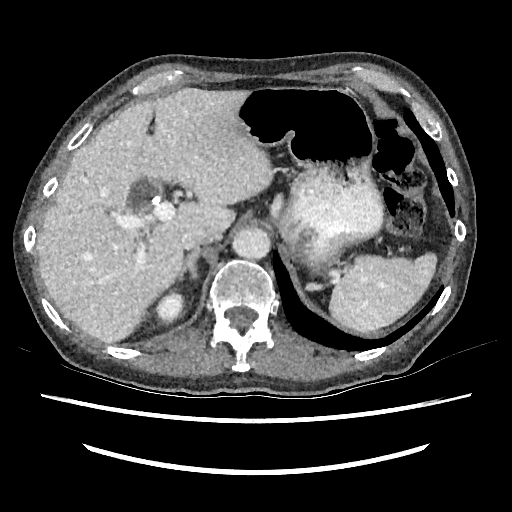

CT scan slice
The liver lies within [37, 89, 270, 342]. The kidney is bounded by [158, 294, 181, 319].